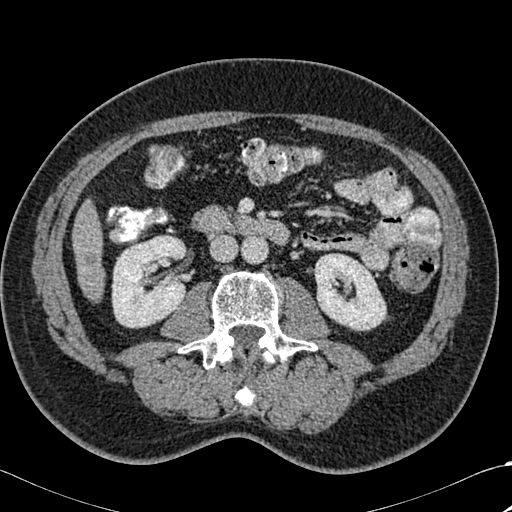
CT slice | Liver
{"bone": ["box(236, 385, 254, 405)", "box(179, 271, 316, 368)"], "liver_lesion": ["box(84, 252, 98, 265)"], "kidney": ["box(315, 254, 385, 329)", "box(112, 236, 185, 327)"], "liver": ["box(73, 209, 103, 299)"]}